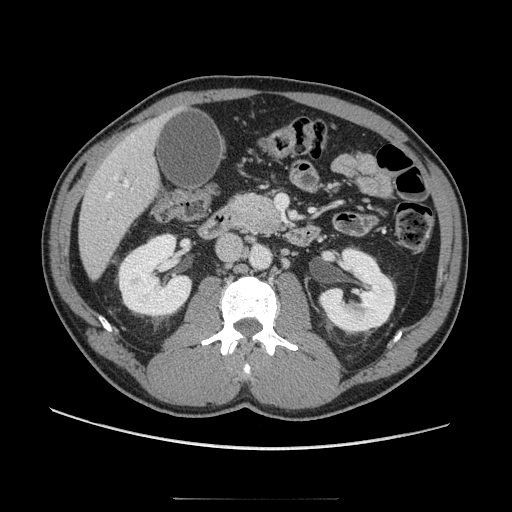

CT image
<segmentation>
  <pancreas><bbox>225, 191, 284, 236</bbox></pancreas>
</segmentation>